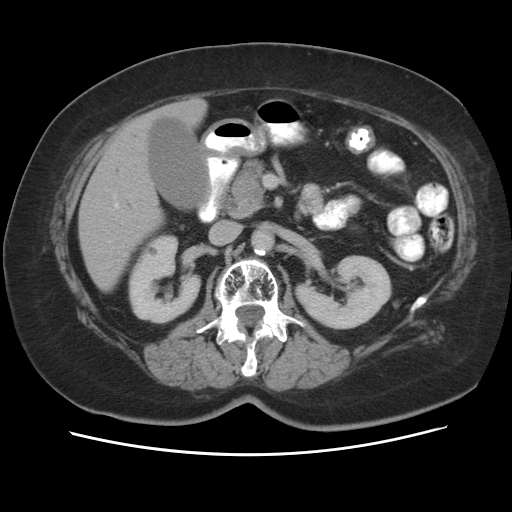
Computed tomography; Image size 512x512
Pancreas: 231,159,266,218.